Slice index 15; Field of view 438 mm wide, 5.00 mm slice spacing; Abdomen; CT slice

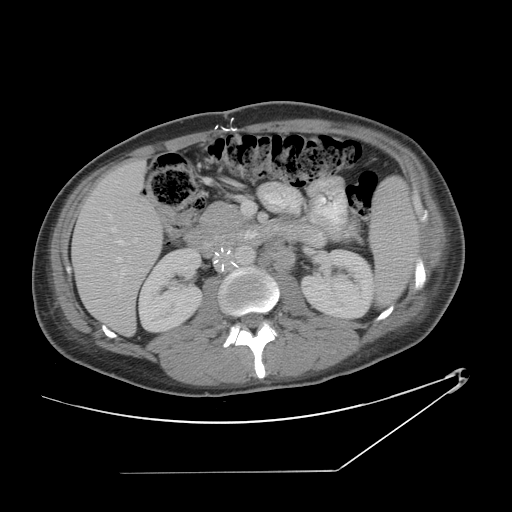

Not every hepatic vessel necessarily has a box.
Hepatic vessel: bounding box (112, 227, 116, 231), (128, 258, 130, 262), (117, 257, 121, 262), (118, 241, 123, 244), (118, 285, 120, 291), (134, 239, 137, 242), (85, 241, 89, 243), (114, 269, 125, 276), (96, 235, 102, 237).